CT
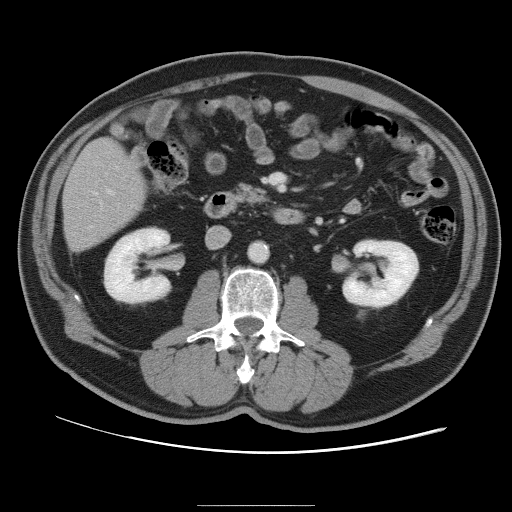 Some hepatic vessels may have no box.
4 hepatic vessel regions are bounded by x1=93 y1=191 x2=97 y2=194, x1=100 y1=200 x2=101 y2=205, x1=107 y1=190 x2=114 y2=194, x1=90 y1=226 x2=92 y2=227.